Brain; Slice 113 of 155
FLAIR MR image.
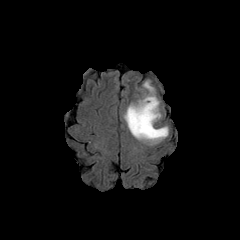
T1-weighted MR image.
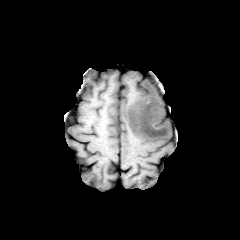
Post-contrast T1-weighted magnetic resonance.
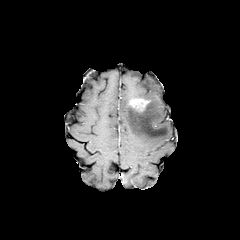
T2-weighted MR image.
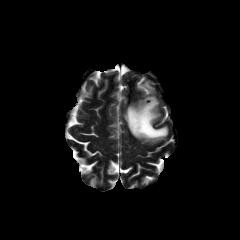
Segmented structures:
- edema: 124 81 168 142
- enhancing tumor: 129 99 148 111